CT scan slice, Liver
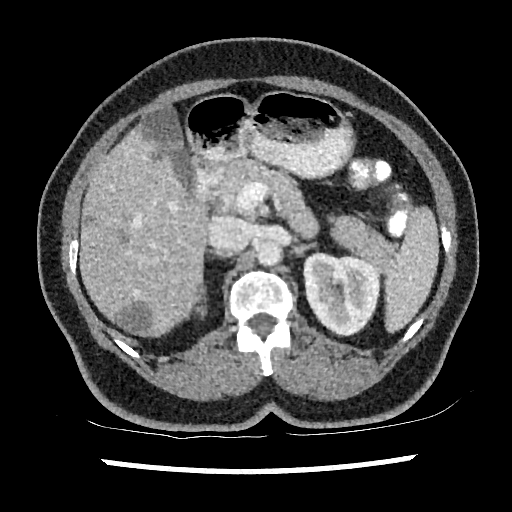 The kidney appears at <box>304,254,378,334</box>. 3 focal liver lesion regions are located at <box>121,235,128,244</box>, <box>84,215,94,225</box>, <box>115,302,151,333</box>. The liver is bounded by <box>80,128,208,336</box>.